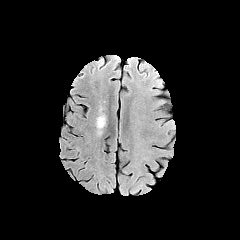
FLAIR MRI.
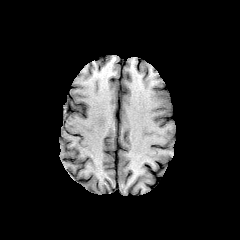
T1-weighted MR image of the same slice.
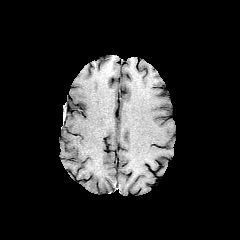
Post-contrast T1-weighted MRI.
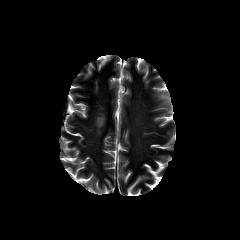
T2-weighted MR image of the same slice.
Segmented structures:
- edema: l=97, t=109, r=105, b=127